FLAIR MRI.
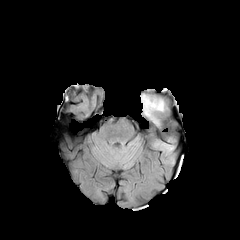
T1-weighted magnetic resonance.
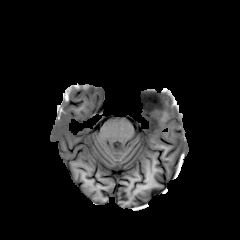
Post-contrast T1-weighted magnetic resonance.
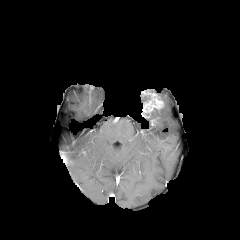
T2-weighted MRI.
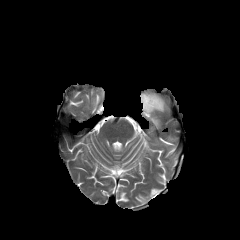
Findings:
- enhancing tumor: 141, 93, 163, 117